FLAIR MR.
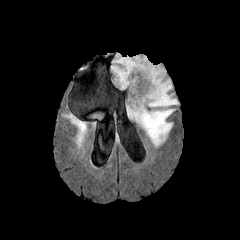
T1-weighted MRI.
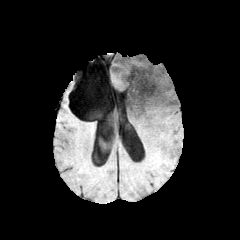
Post-contrast T1-weighted MR image.
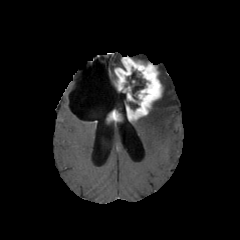
T2-weighted MR image.
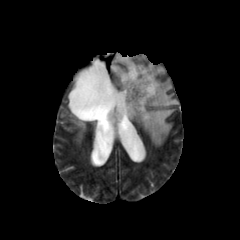
Brain
2 non-enhancing tumor core regions are located at (x1=125, y1=71, x2=144, y2=99), (x1=122, y1=90, x2=138, y2=109). 4 edema regions appear at (x1=90, y1=112, x2=102, y2=118), (x1=77, y1=130, x2=83, y2=143), (x1=135, y1=65, x2=178, y2=146), (x1=111, y1=54, x2=121, y2=73). The enhancing tumor is located at (x1=114, y1=56, x2=162, y2=119).